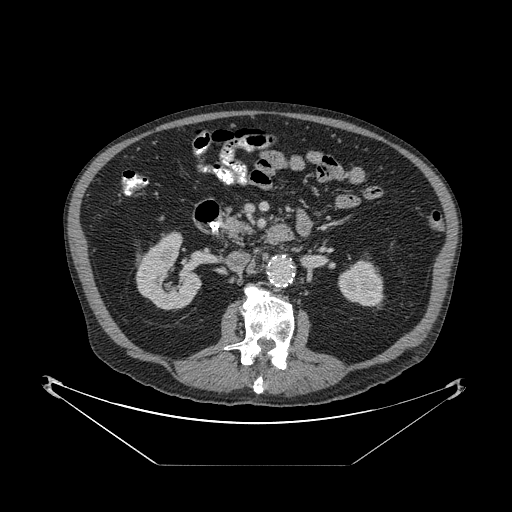 Computed tomography; Abdomen

Pancreas — (x1=222, y1=212, x2=252, y2=242).